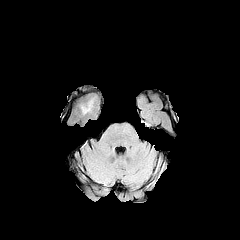
FLAIR magnetic resonance.
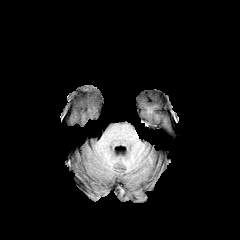
T1-weighted MR of the same slice.
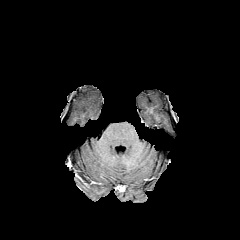
Post-contrast T1-weighted MR image.
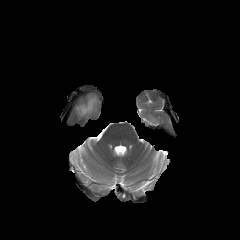
T2-weighted MRI.
Brain
Edema: bounding box 81:100:93:113.